Slice 438 of 671; Computed tomography
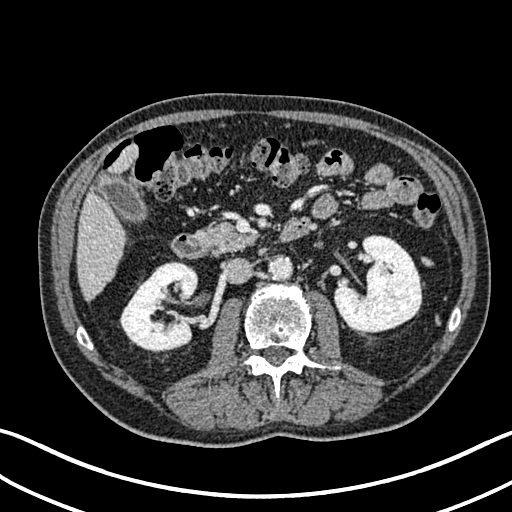

kidney: <box>335,236,421,331</box>, <box>121,263,196,350</box> | liver: <box>109,145,138,172</box>, <box>77,187,125,299</box>